512x512 px | Liver | Slice 35/43 | Field of view 409x409 mm | CT image

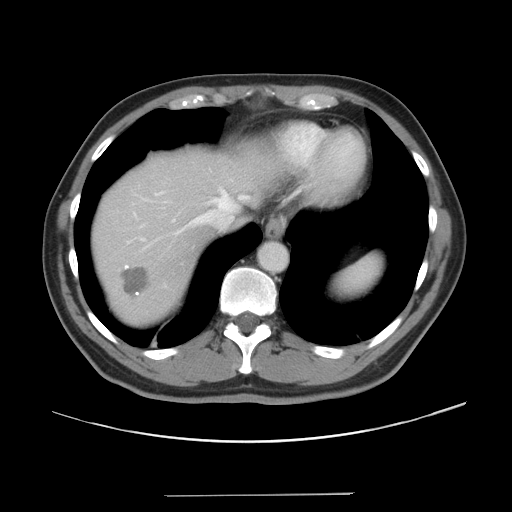

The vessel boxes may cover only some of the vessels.
Annotated regions:
• liver tumor: x1=122, y1=266, x2=148, y2=297
• hepatic vessel: x1=239, y1=195, x2=248, y2=199; x1=190, y1=216, x2=204, y2=224; x1=155, y1=192, x2=163, y2=195; x1=219, y1=188, x2=226, y2=199; x1=173, y1=220, x2=174, y2=221; x1=134, y1=213, x2=136, y2=216; x1=140, y1=238, x2=145, y2=241; x1=173, y1=230, x2=181, y2=234; x1=213, y1=198, x2=219, y2=202